Slice index 121, 240x240 px
FLAIR magnetic resonance.
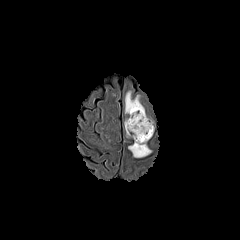
T1-weighted MR.
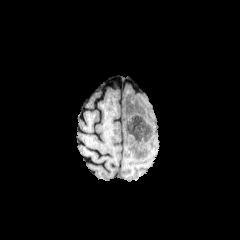
Post-contrast T1-weighted MR.
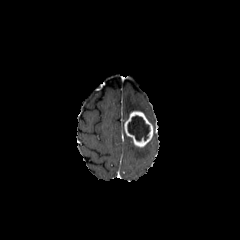
T2-weighted MR.
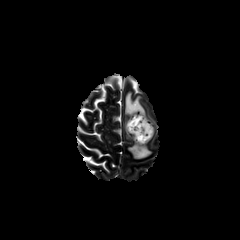
enhancing_tumor:
  - region(124, 110, 153, 147)
edema:
  - region(124, 92, 144, 114)
  - region(128, 144, 150, 159)
non-enhancing_tumor_core:
  - region(127, 115, 150, 141)